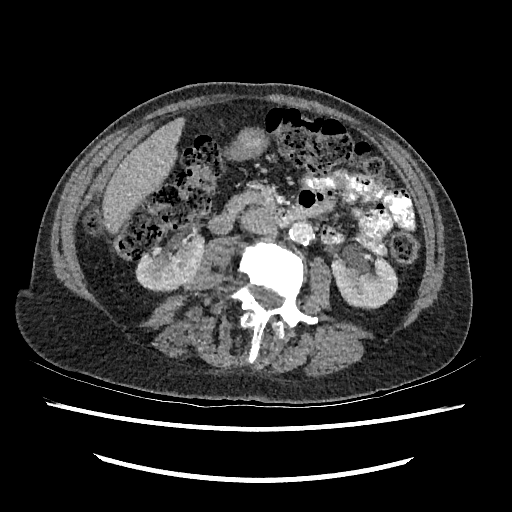

Image size 512x512. Liver. CT image.
Liver: bounding box <box>103,118,183,232</box>.
Kidney: bounding box <box>136,244,203,289</box>, <box>332,258,396,307</box>.